FLAIR magnetic resonance.
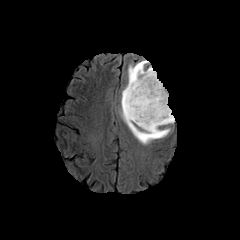
T1-weighted MRI.
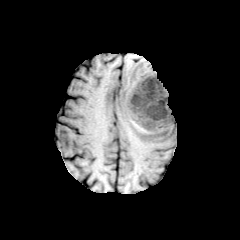
Post-contrast T1-weighted magnetic resonance.
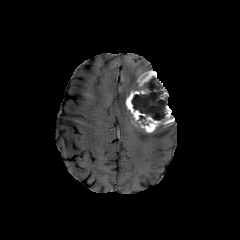
T2-weighted magnetic resonance.
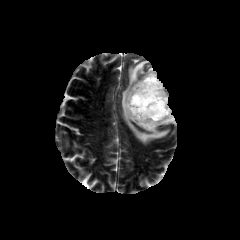
2 enhancing tumor regions are located at bbox(125, 89, 174, 133); bbox(137, 70, 168, 100). The non-enhancing tumor core is at bbox(131, 76, 167, 120). The edema is located at bbox(119, 60, 171, 145).